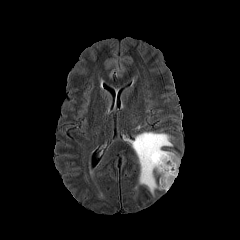
FLAIR MR image.
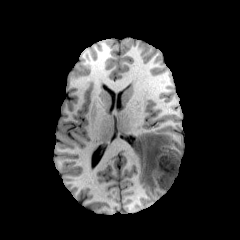
T1-weighted MR image of the same slice.
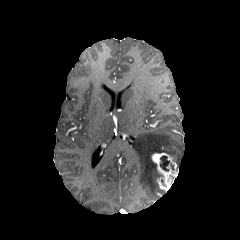
Post-contrast T1-weighted magnetic resonance.
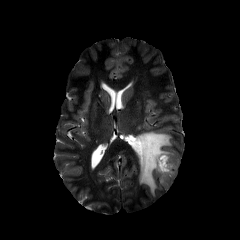
T2-weighted MR of the same slice.
Edema at bbox=[131, 132, 179, 197].
Non-enhancing tumor core at bbox=[160, 155, 169, 171].
Enhancing tumor at bbox=[151, 153, 178, 190].